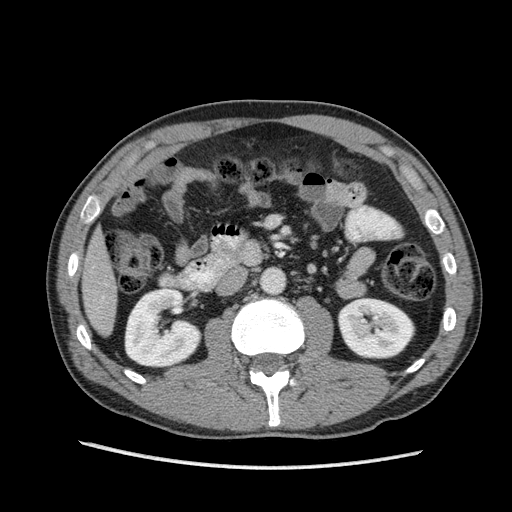
512x512; CT image
The liver is bounded by <bbox>77, 227, 117, 336</bbox>. 2 kidney regions are bounded by <bbox>125, 289, 198, 365</bbox>, <bbox>339, 299, 412, 357</bbox>.